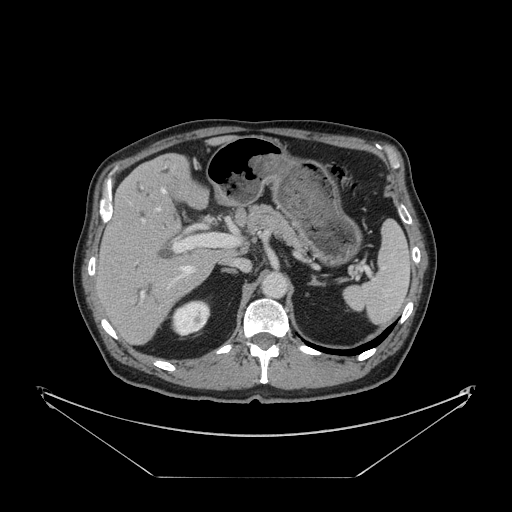
CT slice.
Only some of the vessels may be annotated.
Hepatic vessel: box(179, 266, 192, 277); box(142, 220, 144, 222); box(141, 291, 143, 297); box(173, 234, 238, 251); box(166, 287, 168, 289); box(161, 189, 164, 193); box(157, 208, 159, 210).